Abdomen. Computed tomography. 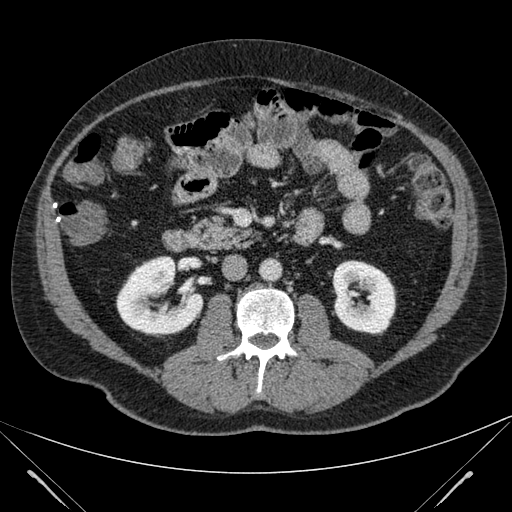
Kidney at <bbox>334, 261, 394, 332</bbox>, <bbox>117, 257, 202, 333</bbox>.